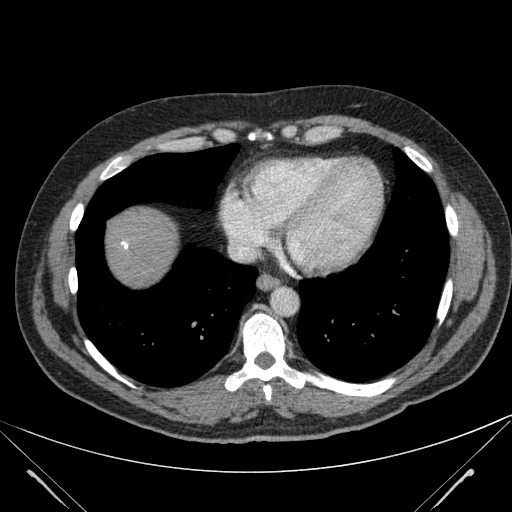 CT scan slice

• liver: 106:208:176:285